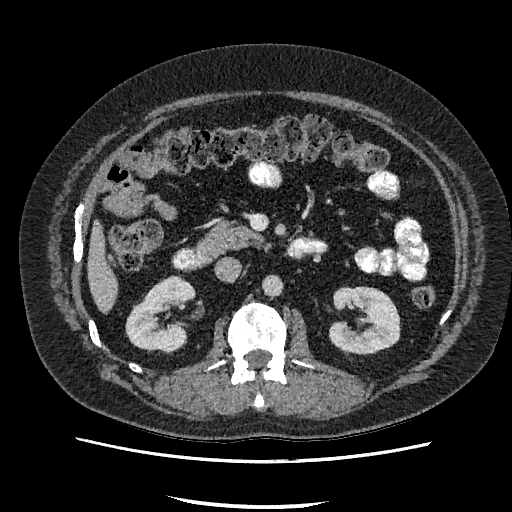

Liver | CT image
Annotated regions:
- liver: 88,221,117,310
- kidney: 127,277,193,350; 330,288,398,352